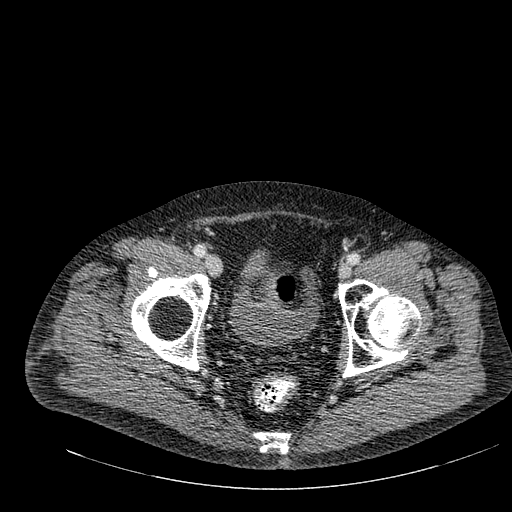 Lower abdomen | 512x512 px | CT slice
The urinary bladder lies within 229, 249, 319, 347.